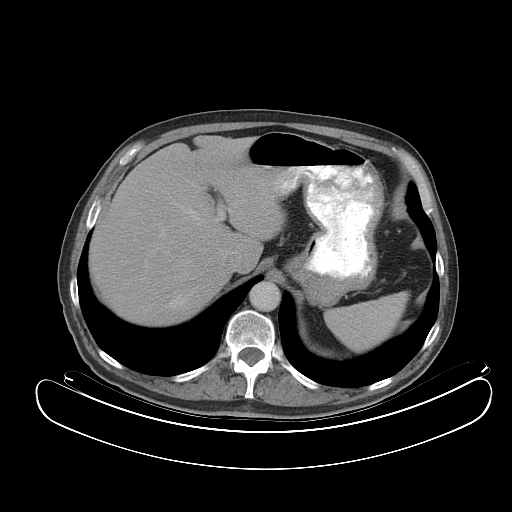

CT scan slice. Spleen: bounding box <box>325,293,408,351</box>.